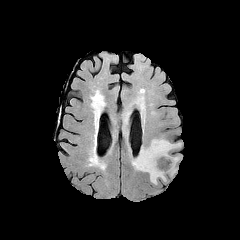
FLAIR MR image.
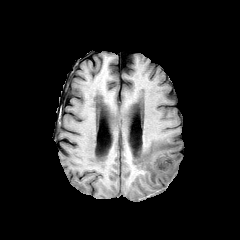
T1-weighted magnetic resonance.
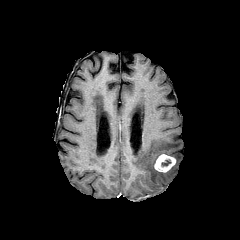
Post-contrast T1-weighted magnetic resonance.
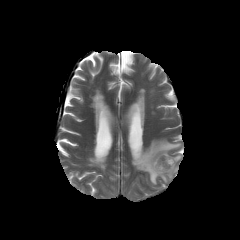
Same slice, T2-weighted MRI.
enhancing_tumor:
  - (153,153,176,172)
edema:
  - (131,139,181,184)